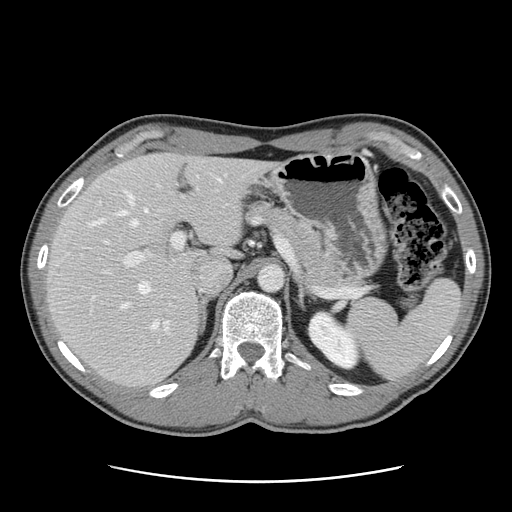

512x512 px; CT scan slice; Liver

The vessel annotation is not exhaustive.
• hepatic vessel (largest 15 of 16): bbox=[124, 252, 142, 265]; bbox=[117, 210, 126, 214]; bbox=[130, 220, 137, 226]; bbox=[145, 249, 147, 252]; bbox=[120, 303, 128, 307]; bbox=[151, 322, 157, 328]; bbox=[138, 282, 149, 292]; bbox=[164, 321, 168, 329]; bbox=[90, 219, 103, 225]; bbox=[171, 233, 183, 248]; bbox=[217, 178, 219, 180]; bbox=[105, 240, 108, 242]; bbox=[124, 191, 133, 203]; bbox=[91, 296, 94, 299]; bbox=[157, 185, 159, 186]